Computed tomography. Image width 385 mm.
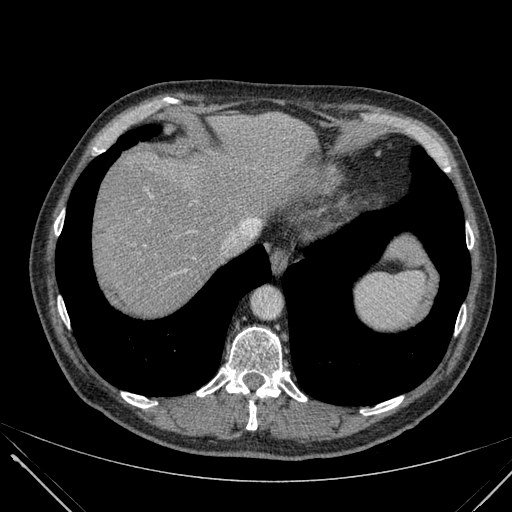 <segmentation>
  <liver>x1=93 y1=112 x2=330 y2=316</liver>
</segmentation>